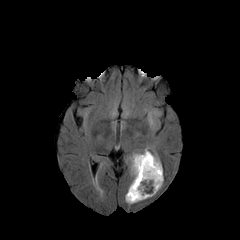
FLAIR MRI.
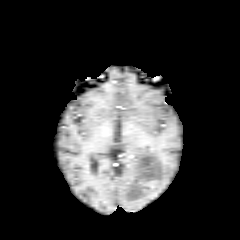
T1-weighted MRI of the same slice.
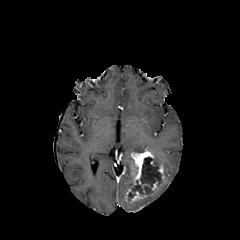
Post-contrast T1-weighted magnetic resonance of the same slice.
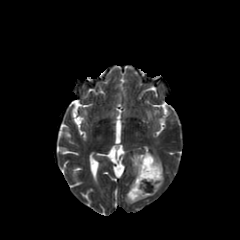
T2-weighted MR image of the same slice.
3 edema regions are bounded by x1=151 y1=180 x2=163 y2=195, x1=138 y1=146 x2=161 y2=165, x1=129 y1=156 x2=136 y2=176. The non-enhancing tumor core is located at x1=132 y1=157 x2=161 y2=195. 3 enhancing tumor regions are located at x1=131 y1=149 x2=154 y2=187, x1=152 y1=178 x2=158 y2=190, x1=124 y1=187 x2=147 y2=204.